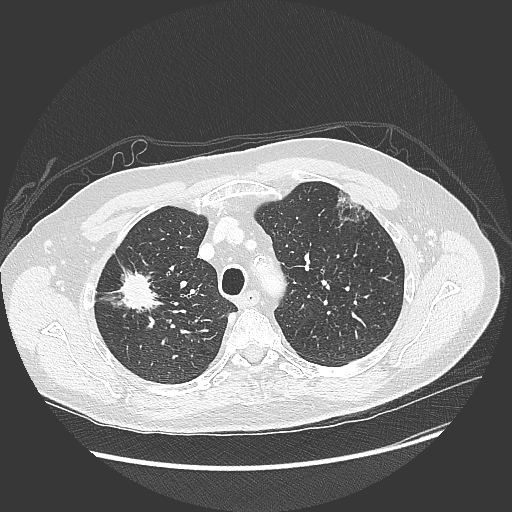 CT image; Image size 512x512
<segmentation>
  <lung_tumor><box>94,269,165,314</box></lung_tumor>
</segmentation>